MR; 35x52 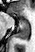
Posterior hippocampus: bounding box (x1=14, y1=20, x2=29, y2=40).